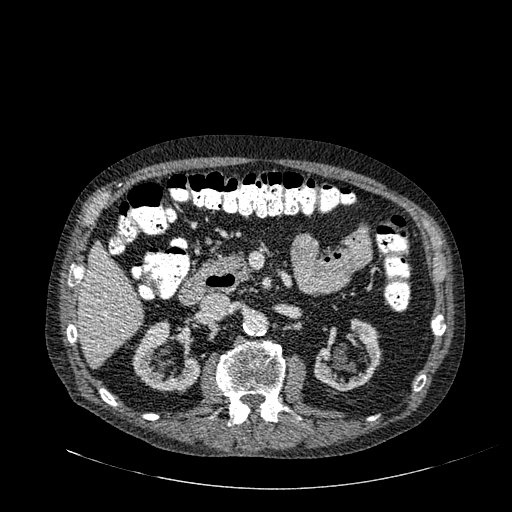 CT image; Image size 512x512; Liver
Liver at 81, 242, 142, 368.
Kidney at 132, 319, 200, 391; 314, 319, 380, 390.